Head, Slice 80 of 155, 240x240 px
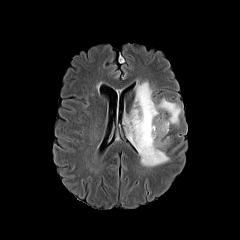
FLAIR MRI.
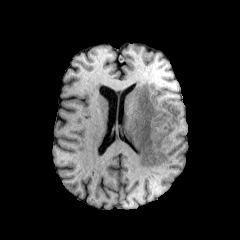
Same slice, T1-weighted MR image.
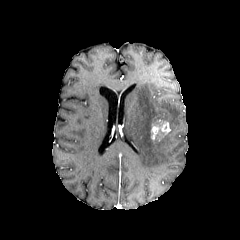
Post-contrast T1-weighted MR image.
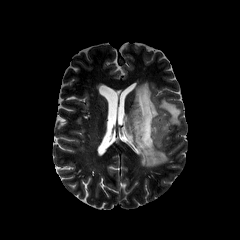
T2-weighted magnetic resonance.
2 non-enhancing tumor core regions appear at bbox=[154, 131, 169, 147]; bbox=[152, 109, 171, 123]. The edema appears at bbox=[124, 83, 180, 166]. The enhancing tumor appears at bbox=[151, 120, 170, 141].